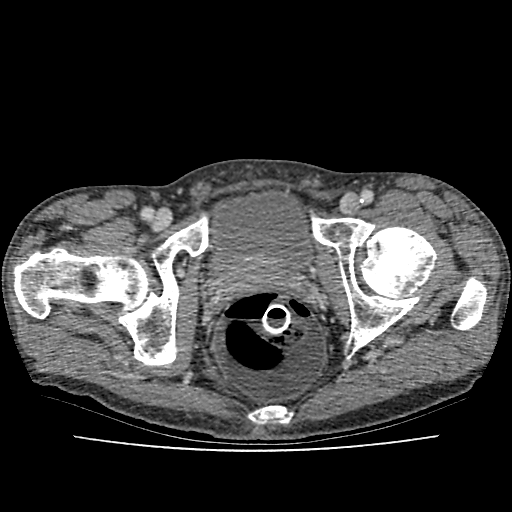
Computed tomography. 512x512 px.
{"urinary_bladder": ["bbox(204, 188, 315, 281)"]}